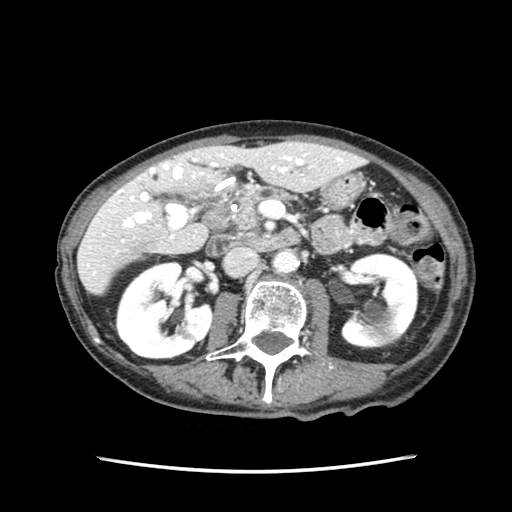
512x512. CT.
pancreas:
  - region(235, 187, 299, 229)